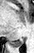 MR.

Annotated regions:
* posterior hippocampus: {"x1": 12, "y1": 38, "x2": 23, "y2": 46}